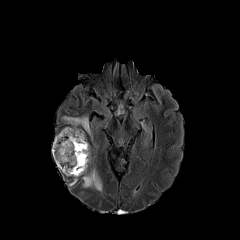
FLAIR MR image.
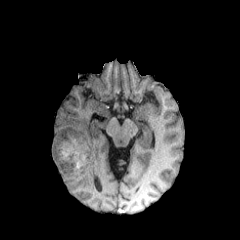
Same slice, T1-weighted MR image.
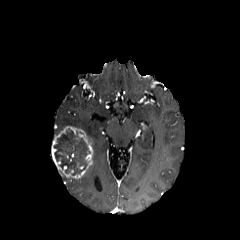
Same slice, post-contrast T1-weighted magnetic resonance.
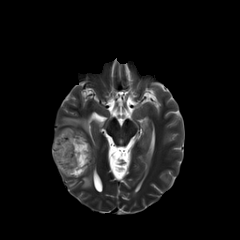
T2-weighted MR image.
Edema — (left=62, top=116, right=90, bottom=134), (left=83, top=168, right=102, bottom=194).
Non-enhancing tumor core — (left=53, top=129, right=88, bottom=175).
Enhancing tumor — (left=51, top=127, right=93, bottom=178).